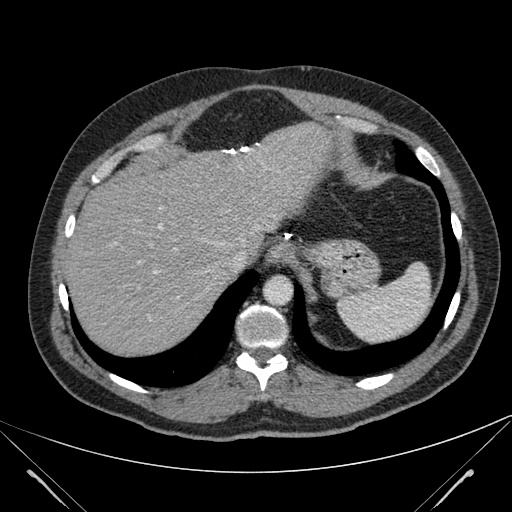

CT scan slice. Abdomen.
The liver appears at [x1=64, y1=125, x2=354, y2=356].